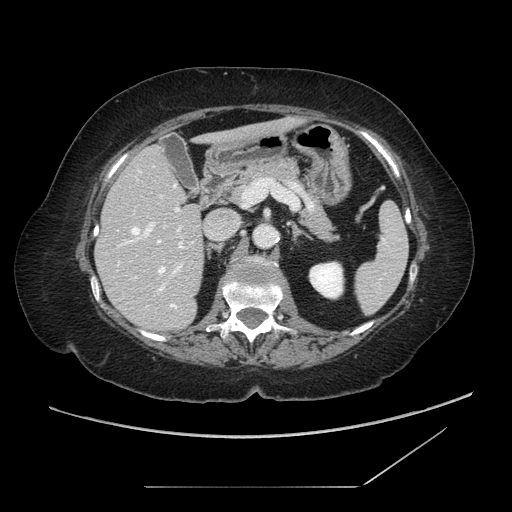
Image size 512x512. CT scan slice.

The pancreas appears at 214:155:340:243.